Field of view 330x330 mm. Computed tomography. Slice index 20. 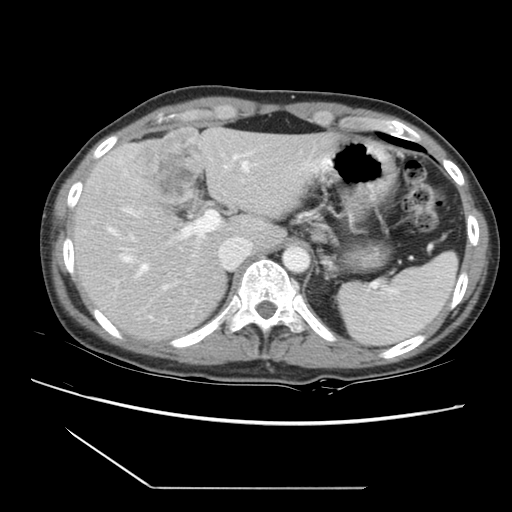

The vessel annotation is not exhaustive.
Liver tumor — rect(133, 131, 201, 200).
Largest 15 of 21 hepatic vessel regions — rect(127, 146, 137, 157); rect(232, 151, 260, 172); rect(122, 207, 141, 217); rect(225, 240, 230, 244); rect(219, 248, 222, 261); rect(109, 156, 122, 164); rect(129, 235, 133, 240); rect(119, 248, 136, 262); rect(107, 227, 118, 236); rect(224, 165, 229, 169); rect(176, 212, 219, 240); rect(114, 280, 120, 287); rect(135, 264, 148, 278); rect(162, 285, 172, 290); rect(122, 169, 128, 177).